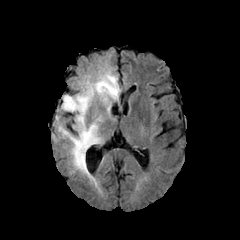
FLAIR magnetic resonance.
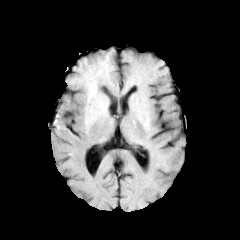
T1-weighted MR image.
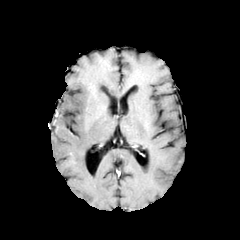
Same slice, post-contrast T1-weighted MR.
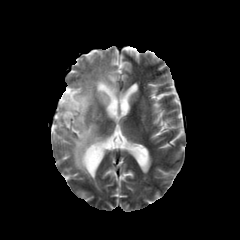
T2-weighted MR.
Brain
The non-enhancing tumor core is at rect(88, 83, 97, 96). The edema is located at rect(56, 67, 120, 183).